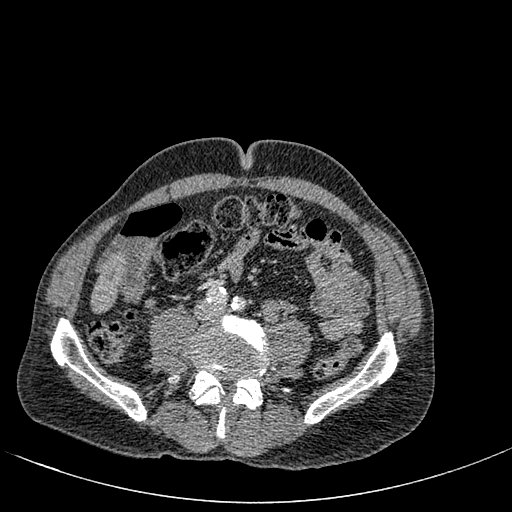

512x512 px. CT slice. The liver appears at 91 253 125 311.